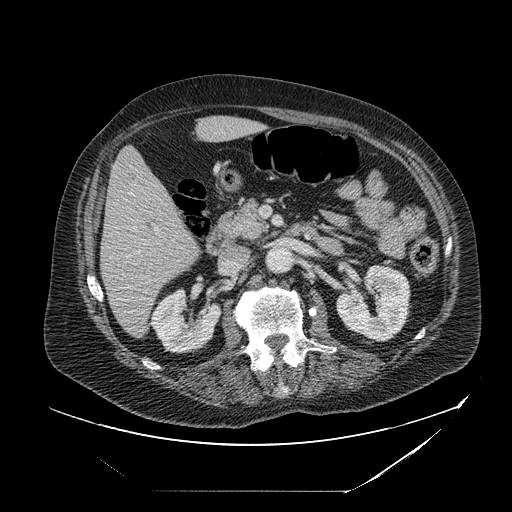 Image size 512x512. CT slice.
<segmentation>
  <pancreatic_tumor>(236, 224, 261, 238)</pancreatic_tumor>
  <pancreas>(220, 200, 265, 236)</pancreas>
</segmentation>